CT | Slice index 196 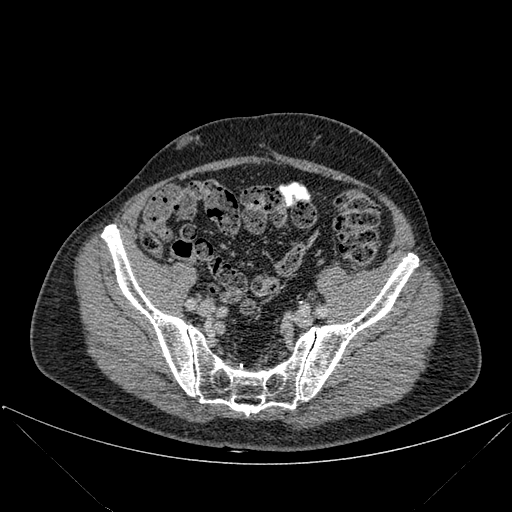

The bone lies within box(101, 224, 418, 415).